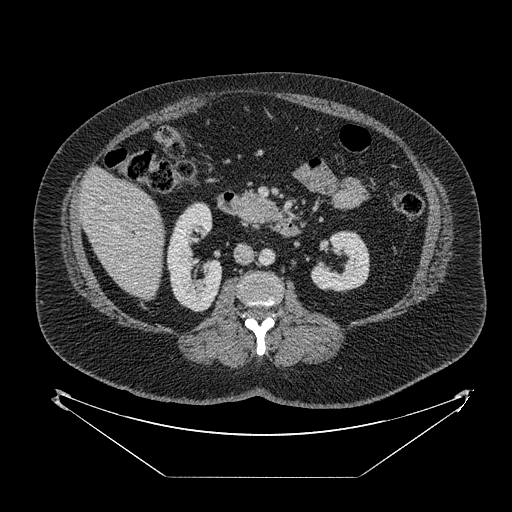
CT image | 512x512

Pancreatic tumor = (245, 196, 277, 221).
Pancreas = (234, 192, 279, 225).